Field of view 36 mm wide, 1.00 mm slice spacing; MR; Image size 36x45
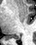
Posterior hippocampus at 12,35,19,39.